Slice index 181; CT image; Image size 512x512

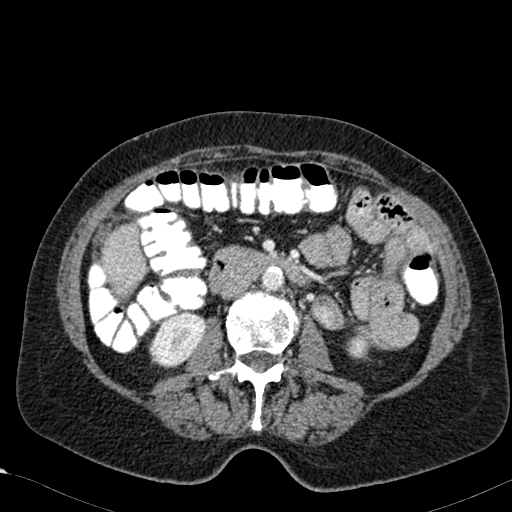
<segmentation>
  <kidney>l=348, t=332, r=369, b=357; l=150, t=306, r=206, b=366</kidney>
  <liver>l=103, t=223, r=145, b=294</liver>
</segmentation>